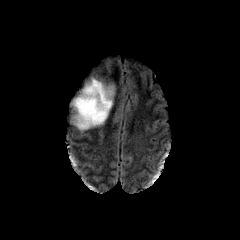
FLAIR MR.
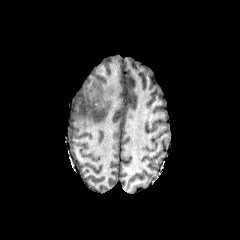
T1-weighted magnetic resonance.
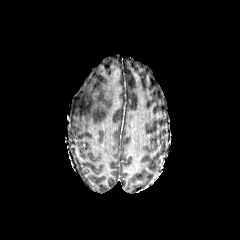
Post-contrast T1-weighted MR image.
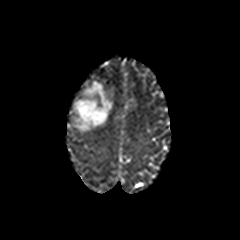
T2-weighted MRI.
Head
Findings:
• edema: (left=73, top=79, right=112, bottom=131)